Image size 240x240
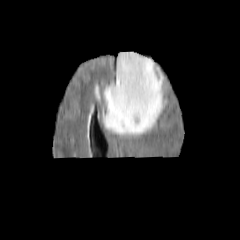
FLAIR magnetic resonance.
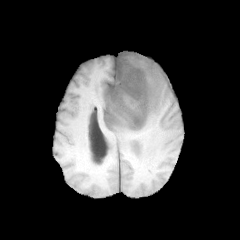
T1-weighted MRI.
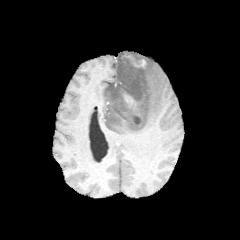
Post-contrast T1-weighted magnetic resonance of the same slice.
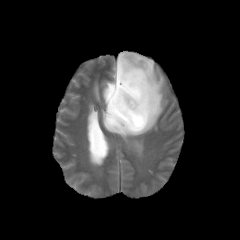
T2-weighted MR.
{
  "edema": [
    "bbox=[102, 51, 166, 135]"
  ],
  "non-enhancing_tumor_core": [
    "bbox=[111, 55, 147, 127]"
  ],
  "enhancing_tumor": [
    "bbox=[124, 94, 135, 106]"
  ]
}